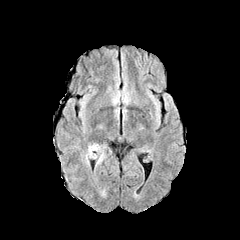
FLAIR magnetic resonance.
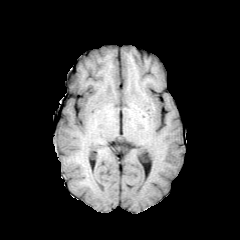
Same slice, T1-weighted MR.
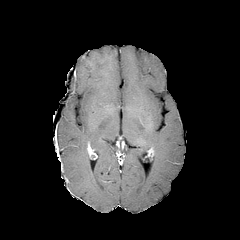
Post-contrast T1-weighted MR image.
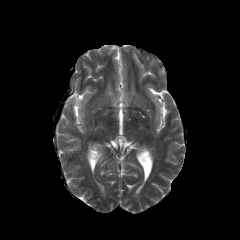
T2-weighted MR of the same slice.
240x240 px
Segmented structures:
* edema: <box>88,143,106,164</box>, <box>82,151,89,166</box>